Image size 240x240; Head; Field of view 240 mm wide, 1.00 mm slice spacing
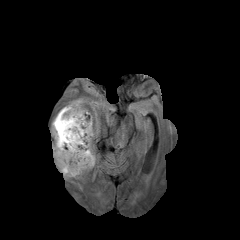
FLAIR magnetic resonance.
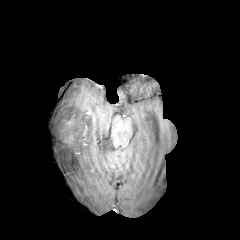
T1-weighted MR image.
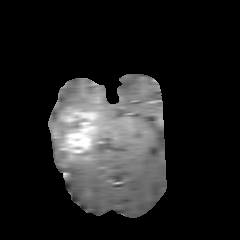
Post-contrast T1-weighted MR.
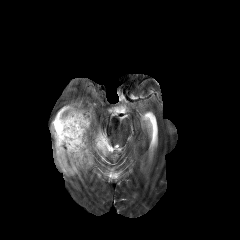
Same slice, T2-weighted MR.
enhancing tumor: 52, 107, 95, 160 | edema: 50, 99, 87, 135; 52, 144, 95, 178 | non-enhancing tumor core: 53, 112, 63, 126; 54, 139, 66, 165